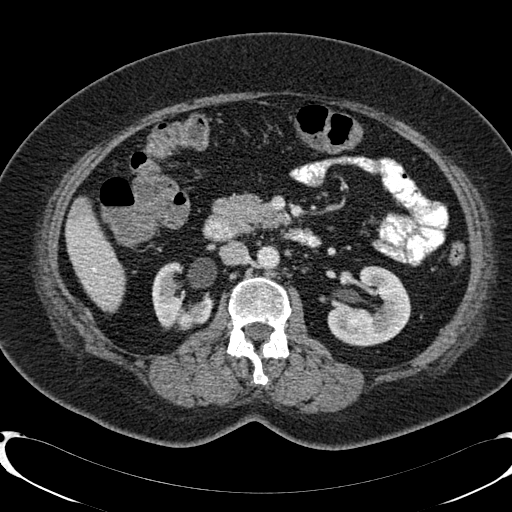
CT scan slice | Liver
Liver at box=[65, 216, 124, 309].
Kidney at box=[328, 267, 409, 345]; box=[152, 262, 212, 326].
Liver lesion at box=[69, 198, 91, 221].